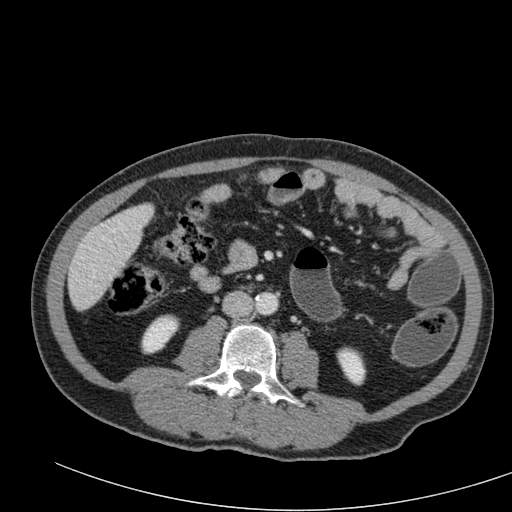 CT image, 512x512 px
Liver — (x1=68, y1=204, x2=153, y2=309).
Kidney — (x1=143, y1=317, x2=177, y2=352), (x1=338, y1=350, x2=364, y2=383).